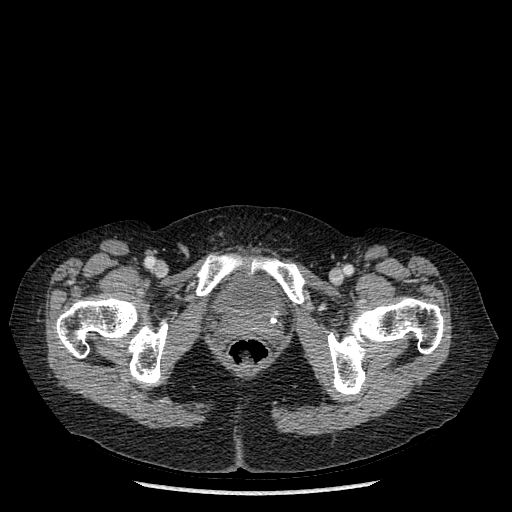

CT image | Lower abdomen | Image size 512x512
Annotated regions:
- urinary bladder: 204, 265, 296, 340
- bone: 196, 254, 305, 303; 327, 298, 444, 396; 55, 294, 167, 386